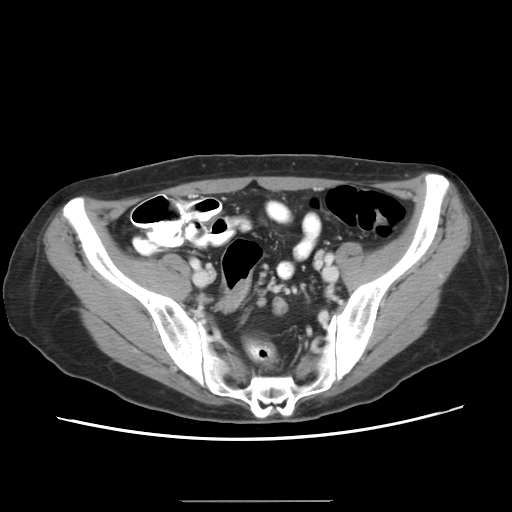
CT

The colon tumor is located at 219:269:253:313.